Slice 59 of 153 | CT scan slice | 512x512 | Field of view 418 mm wide, 3.00 mm slice spacing

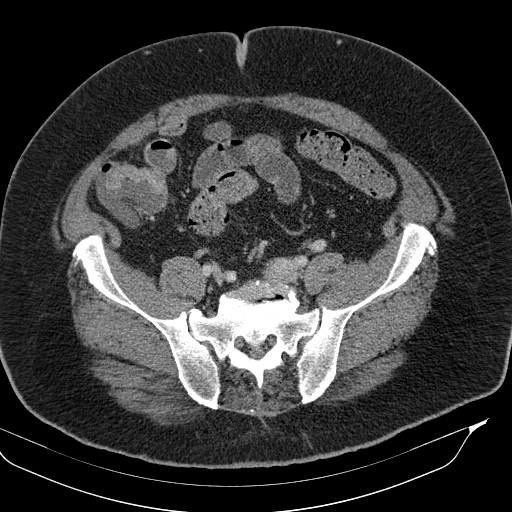 {
  "colon_tumor": [
    "region(105, 165, 166, 193)"
  ]
}